Slice 89 of 155; Head
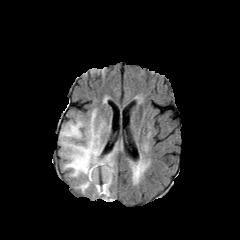
FLAIR magnetic resonance.
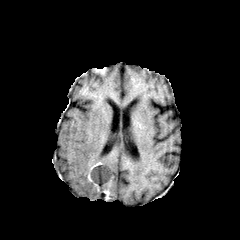
T1-weighted magnetic resonance.
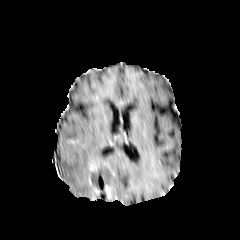
Post-contrast T1-weighted magnetic resonance.
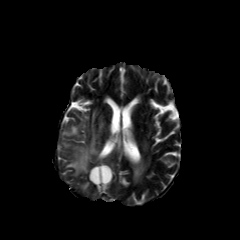
T2-weighted MR image of the same slice.
Edema = region(59, 110, 121, 193); region(135, 165, 143, 177); region(93, 188, 113, 201).
Enhancing tumor = region(90, 163, 99, 171).
Non-enhancing tumor core = region(89, 164, 111, 192).